Slice 69 of 155; Head; 240x240
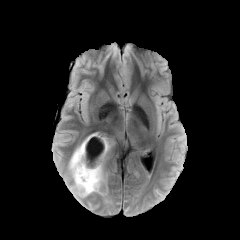
FLAIR magnetic resonance.
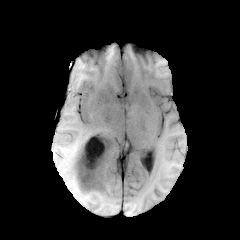
T1-weighted magnetic resonance of the same slice.
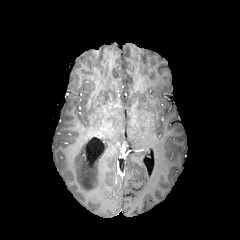
Same slice, post-contrast T1-weighted MR image.
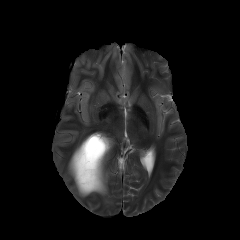
T2-weighted MR.
Edema at [90, 170, 106, 193], [66, 155, 89, 197].
Non-enhancing tumor core at [72, 134, 109, 194].
Enhancing tumor at [98, 158, 103, 175], [85, 133, 101, 141].